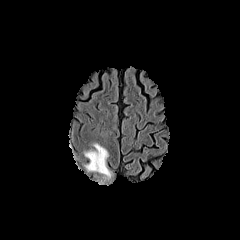
FLAIR magnetic resonance.
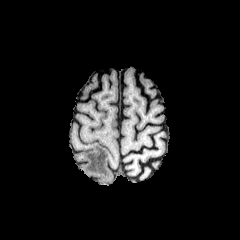
Same slice, T1-weighted magnetic resonance.
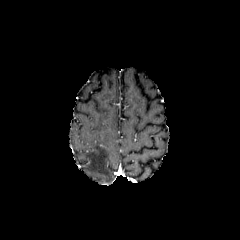
Post-contrast T1-weighted MRI of the same slice.
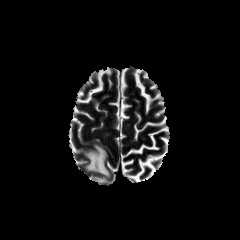
T2-weighted magnetic resonance.
Head
* edema: [x1=85, y1=144, x2=111, y2=180]